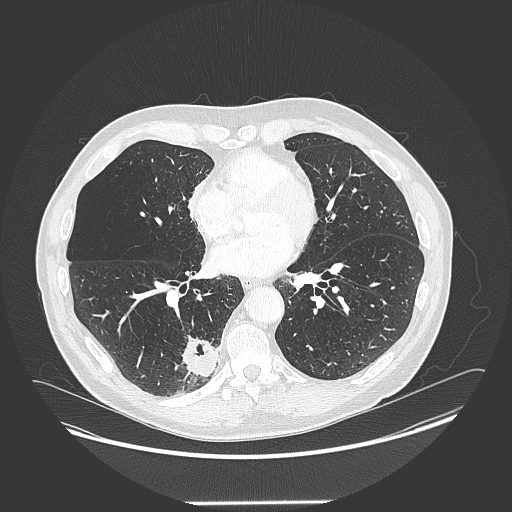

CT. Chest.

The lung tumor is bounded by l=183, t=338, r=219, b=377.